Computed tomography; 512x512

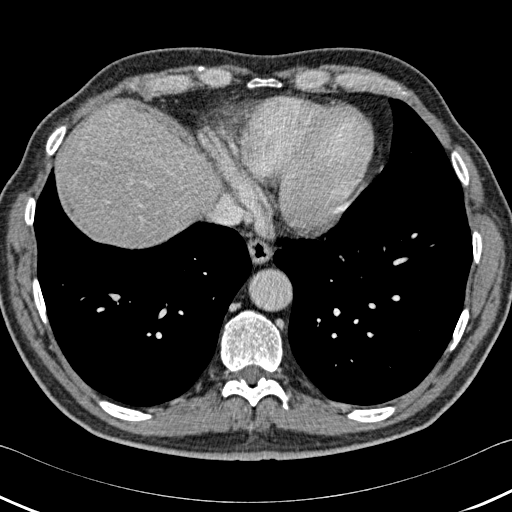
{
  "liver": [
    "l=59, t=108, r=211, b=247"
  ],
  "bone": [
    "l=450, t=309, r=468, b=350",
    "l=348, t=407, r=394, b=422",
    "l=221, t=311, r=281, b=371",
    "l=452, t=151, r=468, b=185",
    "l=99, t=401, r=151, b=420",
    "l=33, t=279, r=46, b=323",
    "l=248, t=78, r=281, b=87",
    "l=222, t=377, r=288, b=409",
    "l=46, t=126, r=65, b=154",
    "l=473, t=231, r=481, b=262",
    "l=25, t=198, r=34, b=224"
  ],
  "lung": [
    "l=33, t=167, r=253, b=408",
    "l=272, t=97, r=472, b=405"
  ]
}